CT, Slice index 45

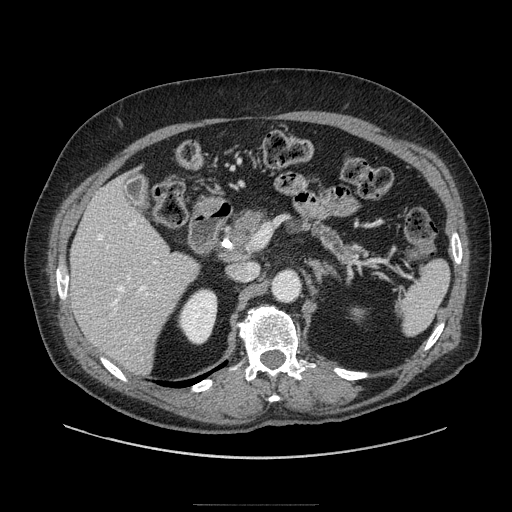

Pancreas: [x1=233, y1=210, x2=264, y2=245], [x1=304, y1=220, x2=363, y2=263].